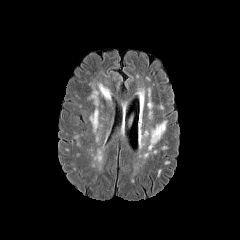
FLAIR MRI.
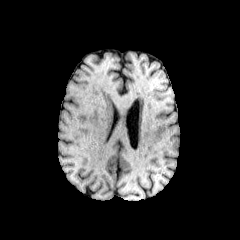
T1-weighted magnetic resonance.
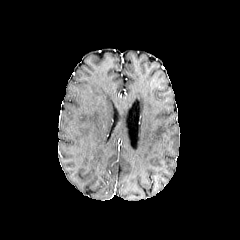
Same slice, post-contrast T1-weighted MR.
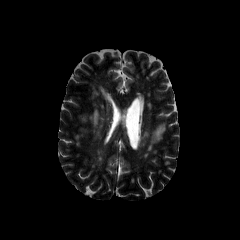
T2-weighted MR image of the same slice.
Edema at l=91, t=111, r=97, b=128.